FLAIR MR.
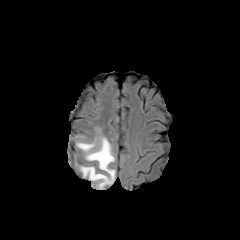
T1-weighted MRI.
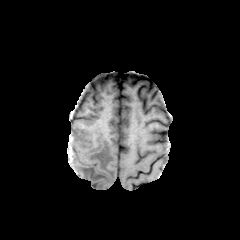
Post-contrast T1-weighted MRI.
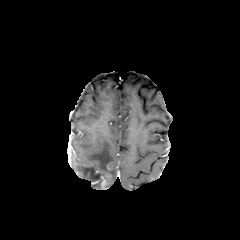
T2-weighted magnetic resonance.
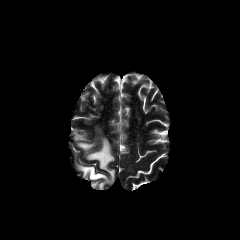
Head, 240x240 px
Edema: bounding box [74, 134, 115, 189].